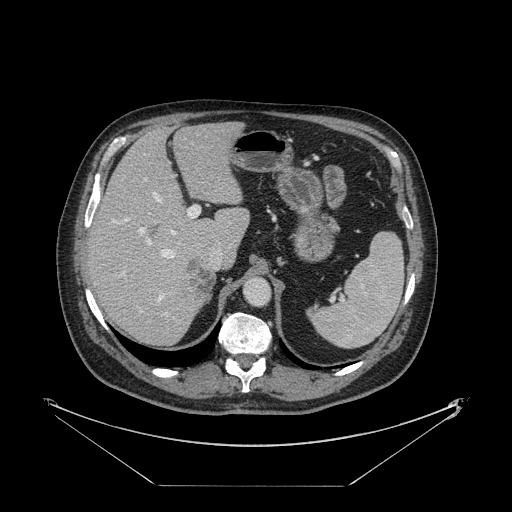 Liver, 512x512 px, CT
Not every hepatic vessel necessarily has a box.
8 hepatic vessel regions are located at {"x1": 122, "y1": 272, "x2": 123, "y2": 274}, {"x1": 138, "y1": 228, "x2": 145, "y2": 233}, {"x1": 164, "y1": 312, "x2": 166, "y2": 313}, {"x1": 157, "y1": 296, "x2": 161, "y2": 301}, {"x1": 187, "y1": 205, "x2": 199, "y2": 216}, {"x1": 171, "y1": 231, "x2": 173, "y2": 233}, {"x1": 173, "y1": 174, "x2": 175, "y2": 175}, {"x1": 145, "y1": 238, "x2": 149, "y2": 242}. The liver tumor is bounded by {"x1": 186, "y1": 256, "x2": 213, "y2": 300}.